Magnetic resonance; Slice 21/35; Image width 35 mm; Hippocampus; Image size 35x48

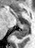

<segmentation>
  <posterior_hippocampus>left=13, top=23, right=29, bottom=38</posterior_hippocampus>
</segmentation>